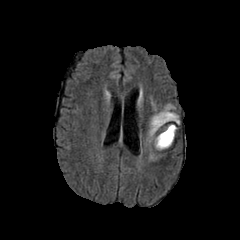
FLAIR MRI.
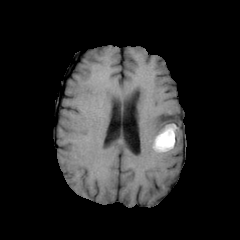
Same slice, T1-weighted MR.
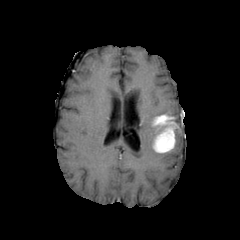
Post-contrast T1-weighted MRI.
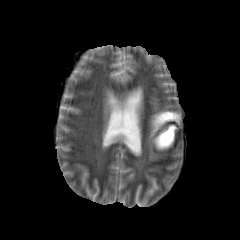
T2-weighted MRI of the same slice.
Enhancing tumor: bounding box x1=152, y1=113, x2=175, y2=151.
Edema: bounding box x1=137, y1=89, x2=143, y2=110; x1=145, y1=99, x2=177, y2=160.
Non-enhancing tumor core: bounding box x1=162, y1=112, x2=180, y2=121; x1=156, y1=122, x2=172, y2=135; x1=159, y1=137, x2=174, y2=152.